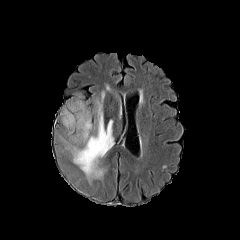
FLAIR magnetic resonance.
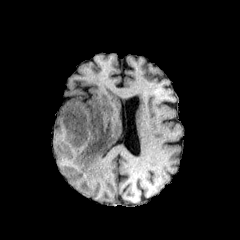
T1-weighted magnetic resonance.
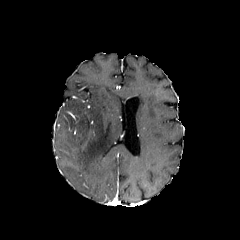
Post-contrast T1-weighted MRI.
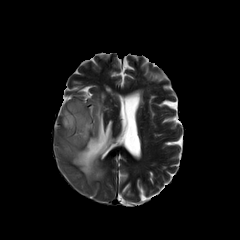
T2-weighted magnetic resonance.
240x240 px | Brain
The edema appears at bbox=[59, 86, 113, 183].